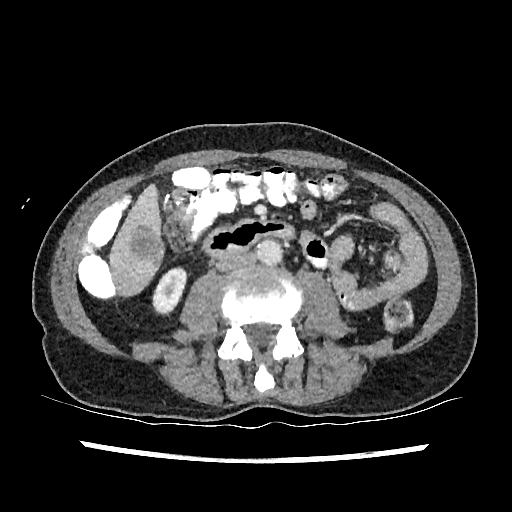

CT
<segmentation>
  <focal_liver_lesion>[130, 228, 162, 258]</focal_liver_lesion>
  <liver>[110, 185, 162, 295]</liver>
  <kidney>[154, 269, 185, 312]</kidney>
</segmentation>